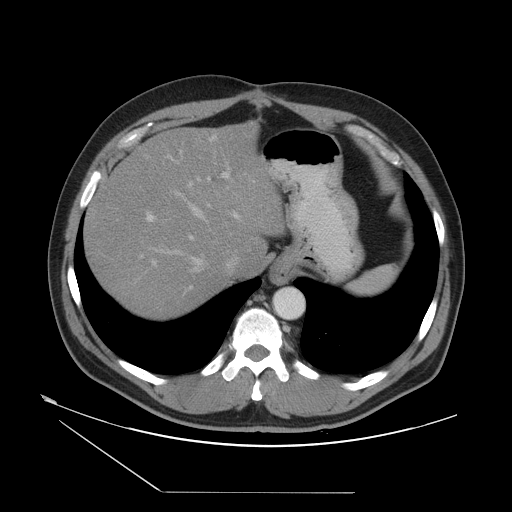
512x512. Abdomen. CT scan slice.
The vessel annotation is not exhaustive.
The principal 15 hepatic vessel regions (of 16) are bounded by bbox(189, 236, 192, 239); bbox(191, 206, 202, 218); bbox(139, 255, 142, 257); bbox(191, 255, 202, 271); bbox(151, 248, 181, 254); bbox(167, 157, 173, 160); bbox(189, 287, 191, 288); bbox(184, 288, 188, 293); bbox(222, 166, 229, 177); bbox(188, 182, 191, 186); bbox(146, 213, 153, 221); bbox(232, 212, 238, 219); bbox(151, 260, 155, 265); bbox(207, 178, 209, 181); bbox(197, 178, 199, 180).